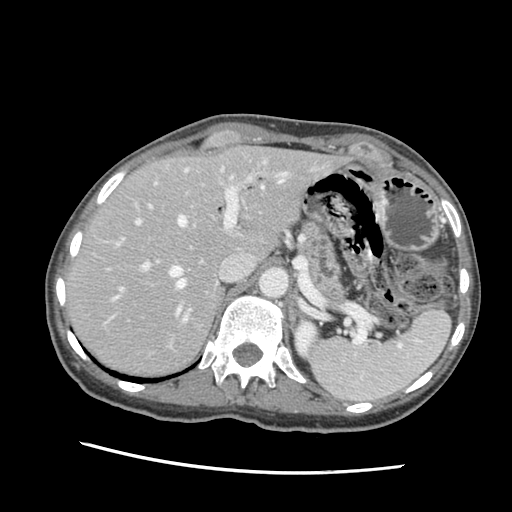 CT slice, Image size 512x512, Abdomen

The pancreas is at [x1=303, y1=221, x2=344, y2=305].